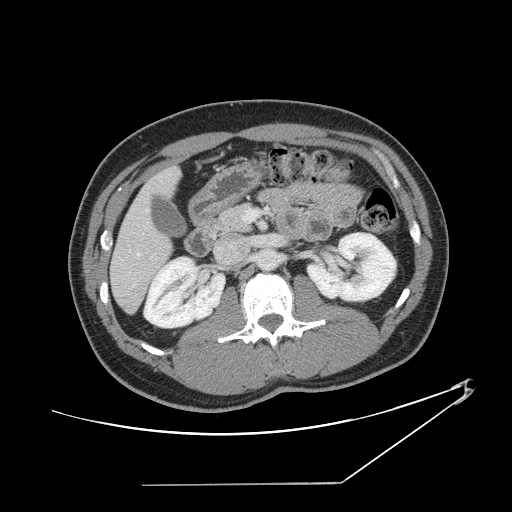 512x512 px. Computed tomography.
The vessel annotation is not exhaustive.
2 hepatic vessel regions are bounded by <bbox>146, 210, 147, 211</bbox>, <bbox>133, 283, 134, 286</bbox>.